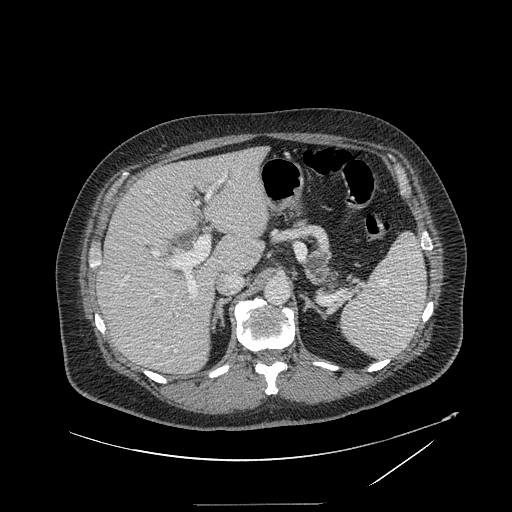

Computed tomography.
The pancreas is bounded by [x1=305, y1=250, x2=339, y2=291].